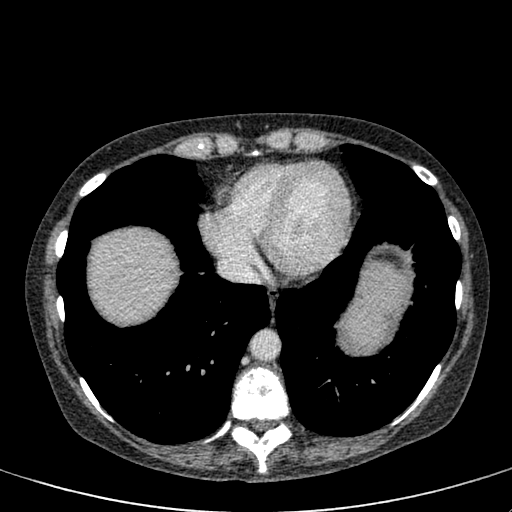
CT slice; Abdomen

The liver is at 89 230 176 322.